FLAIR magnetic resonance.
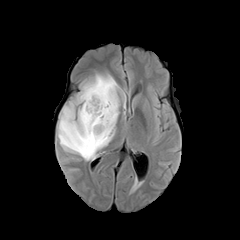
T1-weighted MR.
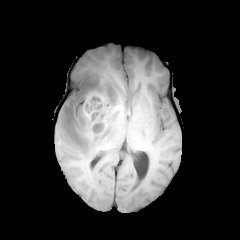
Post-contrast T1-weighted MRI.
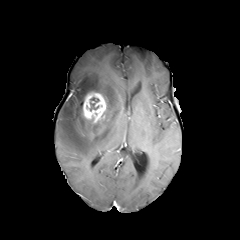
T2-weighted MR image.
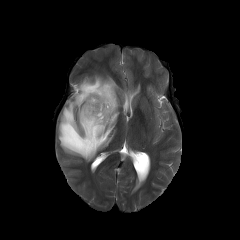
Image size 240x240, Head
The enhancing tumor is bounded by 83, 93, 105, 122. The non-enhancing tumor core lies within 86, 96, 99, 111. The edema is at 55, 74, 129, 161.